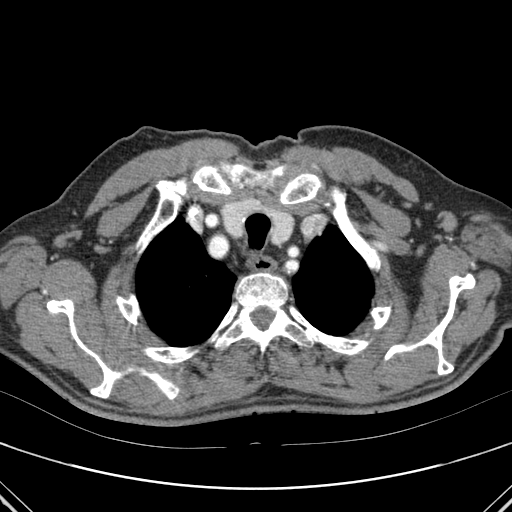 CT image | Thorax

2 lung regions are bounded by [x1=292, y1=225, x2=373, y2=335], [x1=136, y1=217, x2=236, y2=346]. 13 bone regions appear at [x1=138, y1=179, x2=186, y2=251], [x1=371, y1=307, x2=390, y2=329], [x1=384, y1=274, x2=475, y2=374], [x1=116, y1=295, x2=139, y2=324], [x1=221, y1=162, x2=250, y2=182], [x1=331, y1=188, x2=379, y2=269], [x1=193, y1=165, x2=230, y2=194], [x1=47, y1=299, x2=119, y2=398], [x1=143, y1=347, x2=197, y2=363], [x1=280, y1=173, x2=321, y2=204], [x1=149, y1=372, x2=178, y2=399], [x1=268, y1=166, x2=285, y2=178], [x1=210, y1=273, x2=369, y2=354].